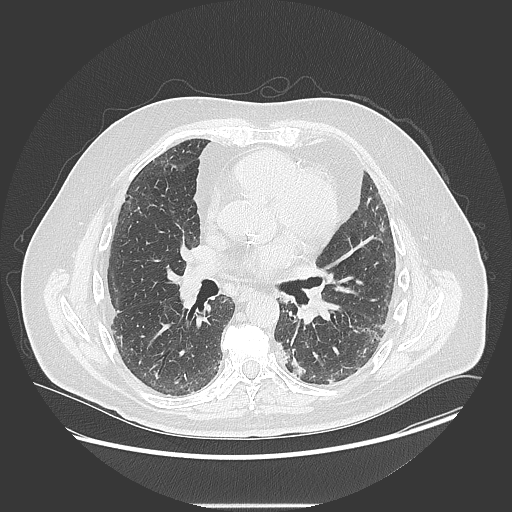
Image size 512x512, Computed tomography

2 lung tumor regions are bounded by left=277, top=297, right=293, bottom=305; left=274, top=338, right=305, bottom=379.